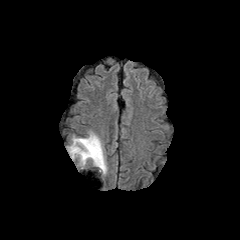
FLAIR MR.
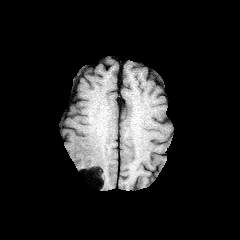
T1-weighted MR image of the same slice.
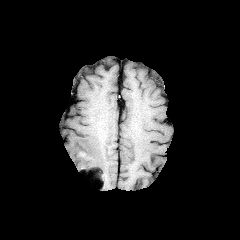
Same slice, post-contrast T1-weighted magnetic resonance.
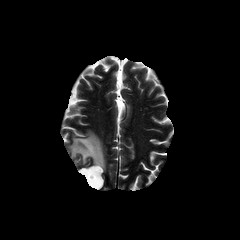
T2-weighted MRI of the same slice.
Image size 240x240
<segmentation>
  <edema>67:130:107:175</edema>
</segmentation>